FLAIR MR.
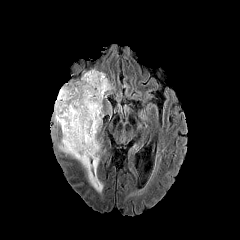
T1-weighted MR.
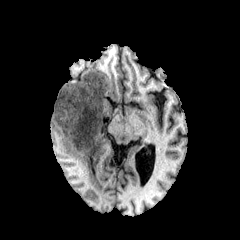
Post-contrast T1-weighted MRI.
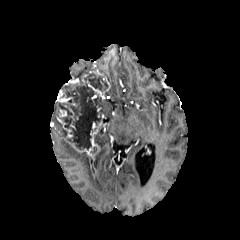
T2-weighted magnetic resonance.
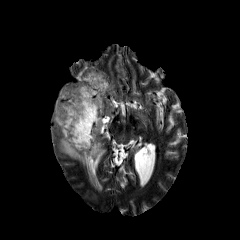
Brain.
edema: [103, 104, 112, 118], [60, 135, 102, 193] | enhancing tumor: [86, 80, 105, 99], [59, 109, 67, 117], [56, 89, 72, 103], [69, 121, 106, 156], [57, 117, 72, 132] | non-enhancing tumor core: [53, 71, 108, 150]